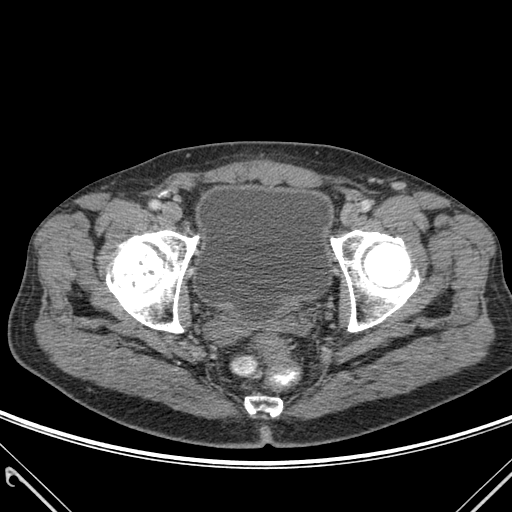

CT scan slice
Urinary bladder — <bbox>195, 189, 330, 316</bbox>.
Bone — <bbox>331, 230, 419, 331</bbox>, <bbox>106, 230, 198, 332</bbox>, <bbox>245, 397, 282, 416</bbox>.